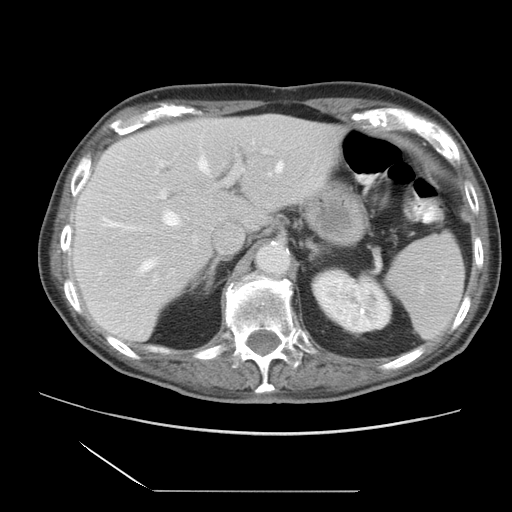
512x512 px, CT slice
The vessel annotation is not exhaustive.
hepatic vessel: rect(159, 162, 163, 166); rect(136, 257, 158, 275); rect(264, 150, 266, 151); rect(104, 219, 123, 226); rect(127, 225, 142, 230); rect(162, 209, 181, 227); rect(276, 162, 283, 171); rect(158, 189, 166, 198); rect(227, 164, 243, 180); rect(269, 173, 272, 175); rect(198, 157, 209, 173)